Slice 12 of 20; Image size 320x320; Prostate
T2-weighted MRI.
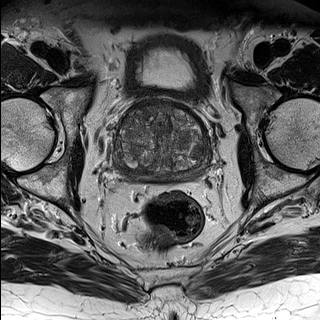
ADC MR image.
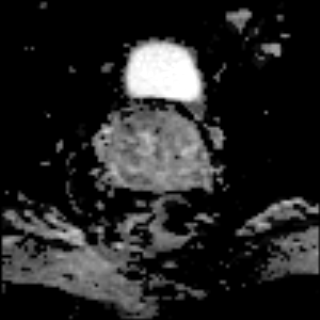
Prostate transition zone at bbox(114, 106, 207, 174).
Prostate peripheral zone at bbox(116, 164, 206, 179).